Magnetic resonance, Medial temporal lobe, Slice 31 of 38, Field of view 34 mm wide, 1.00 mm slice spacing 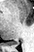

Posterior hippocampus: rect(8, 41, 15, 44).